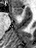

Hippocampus | 36x48 px | MRI slice
<segmentation>
  <anterior_hippocampus>{"x1": 13, "y1": 7, "x2": 23, "y2": 14}</anterior_hippocampus>
</segmentation>